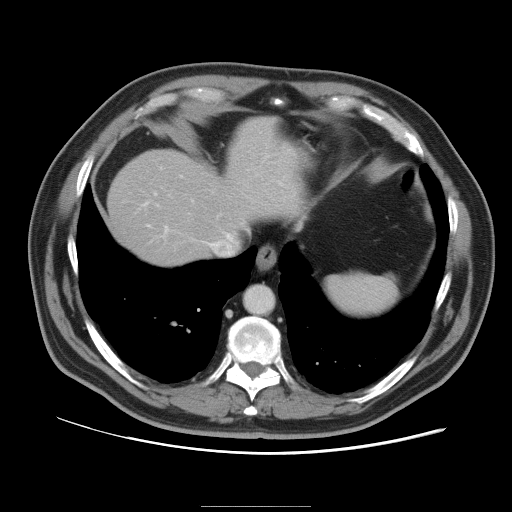

CT, 512x512
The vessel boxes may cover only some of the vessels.
Largest 15 of 17 hepatic vessel regions: rect(152, 237, 155, 240); rect(160, 167, 162, 168); rect(180, 175, 182, 177); rect(162, 226, 170, 240); rect(217, 213, 220, 218); rect(248, 168, 249, 170); rect(168, 194, 170, 195); rect(191, 200, 193, 202); rect(155, 204, 158, 206); rect(204, 241, 211, 245); rect(246, 196, 249, 197); rect(264, 154, 268, 159); rect(154, 193, 156, 194); rect(277, 175, 294, 196); rect(141, 202, 147, 208).